Image width 391 mm, CT image

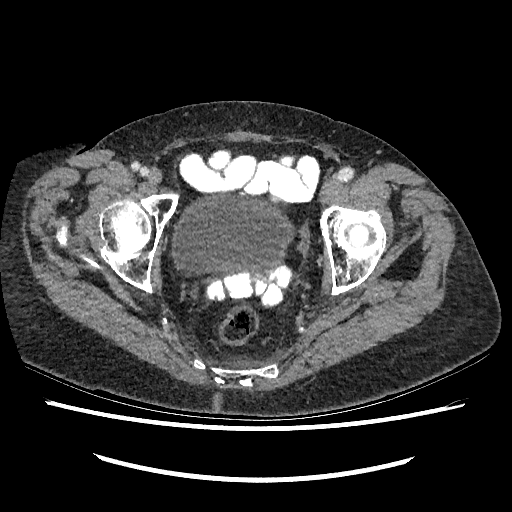 urinary_bladder:
  - box=[173, 192, 296, 275]